Slice index 103
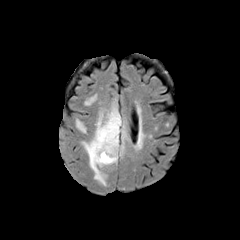
FLAIR MRI.
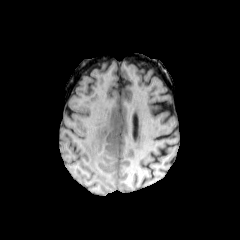
T1-weighted magnetic resonance.
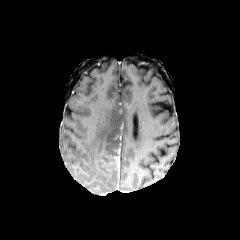
Same slice, post-contrast T1-weighted magnetic resonance.
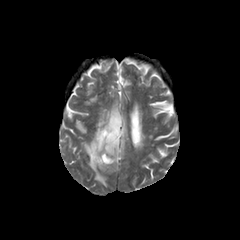
T2-weighted MR image of the same slice.
The enhancing tumor lies within 103,148,120,170. The non-enhancing tumor core is located at 101,148,118,164. The edema lies within 81,102,129,186.